FLAIR MRI.
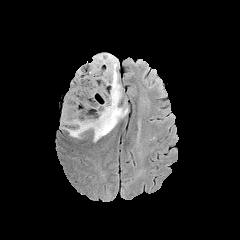
T1-weighted MRI.
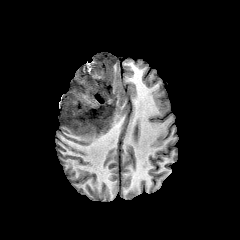
Post-contrast T1-weighted MR.
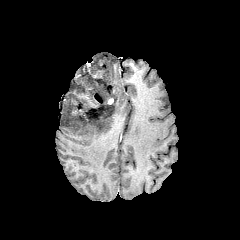
T2-weighted MR image.
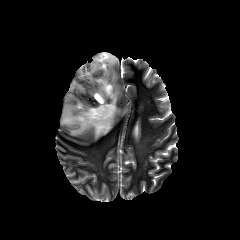
The edema is bounded by {"x1": 61, "y1": 53, "x2": 127, "y2": 141}. 2 non-enhancing tumor core regions are located at {"x1": 89, "y1": 55, "x2": 116, "y2": 72}, {"x1": 82, "y1": 102, "x2": 114, "y2": 129}.